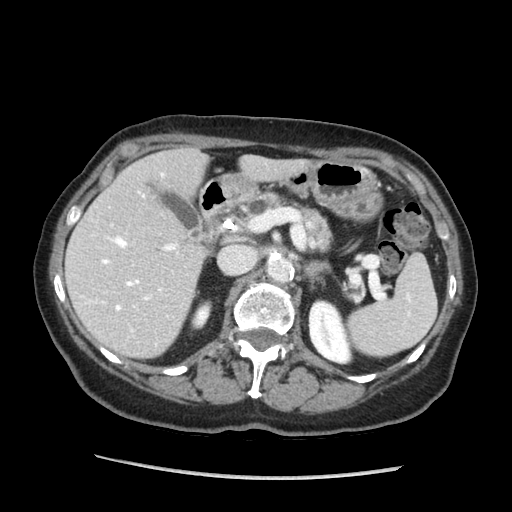
Abdomen | Computed tomography

Pancreas: bounding box (x1=244, y1=194, x2=282, y2=217), (x1=301, y1=208, x2=331, y2=249).